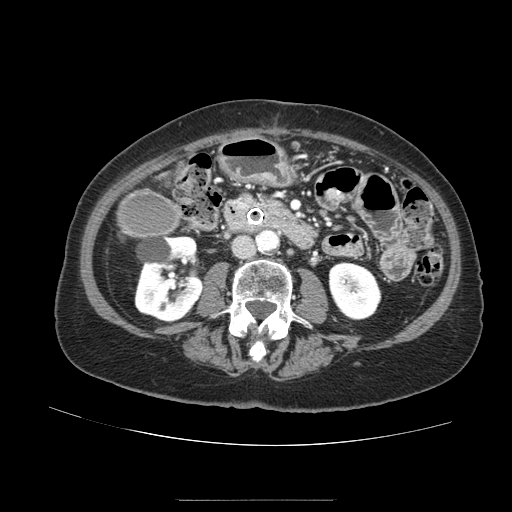
CT image. 512x512.
The pancreas appears at <box>235,195,293,219</box>.